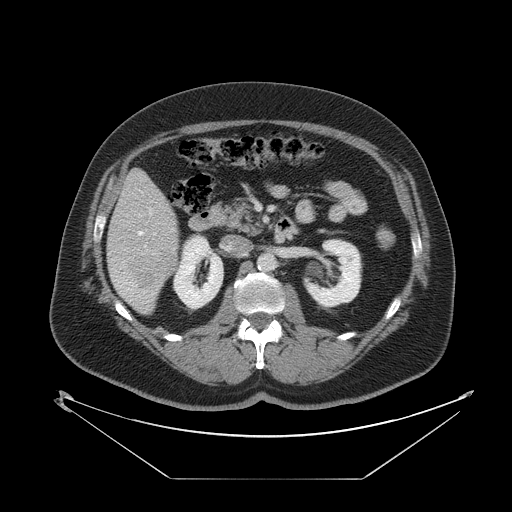

CT
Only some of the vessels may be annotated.
Hepatic vessel = box(153, 232, 155, 234); box(138, 214, 140, 216); box(138, 231, 142, 235); box(144, 245, 146, 247).
Liver tumor = box(128, 252, 174, 288).